CT. 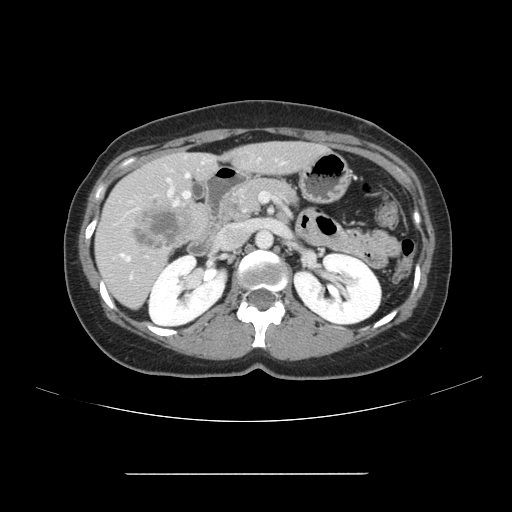 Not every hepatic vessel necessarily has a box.
hepatic_vessel:
  - (x1=183, y1=192, x2=189, y2=197)
  - (x1=166, y1=178, x2=170, y2=182)
  - (x1=168, y1=188, x2=172, y2=195)
  - (x1=202, y1=161, x2=204, y2=163)
  - (x1=185, y1=173, x2=189, y2=177)
  - (x1=130, y1=276, x2=131, y2=278)
  - (x1=121, y1=254, x2=129, y2=260)
  - (x1=173, y1=200, x2=178, y2=205)
liver_tumor:
  - (x1=141, y1=200, x2=181, y2=243)
  - (x1=138, y1=234, x2=157, y2=247)